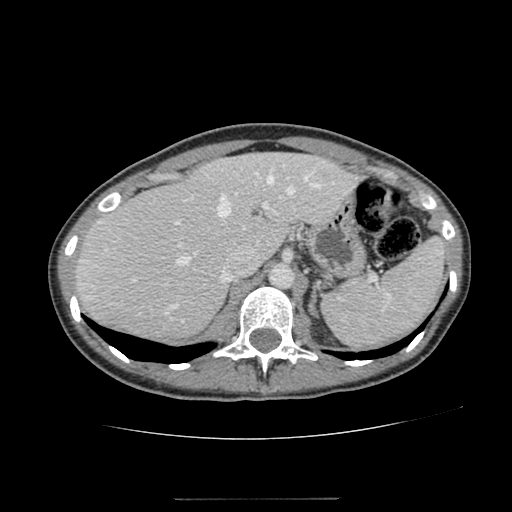

Computed tomography. 512x512 px.
liver:
  - l=77, t=152, r=363, b=340